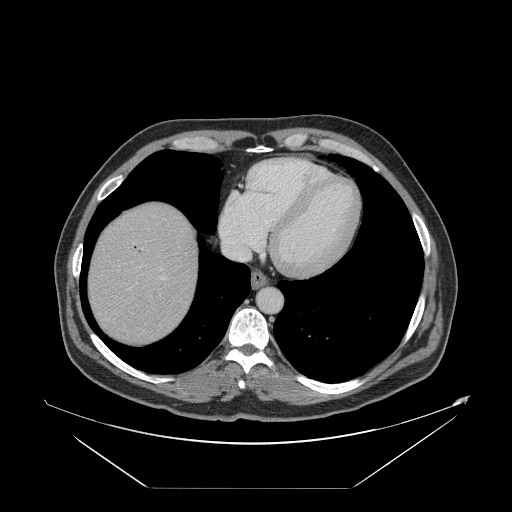 CT slice, Liver, Image size 512x512

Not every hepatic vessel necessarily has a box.
hepatic_vessel:
  - (x1=160, y1=277, x2=165, y2=280)
  - (x1=219, y1=230, x2=255, y2=260)